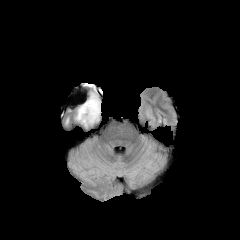
FLAIR MR image.
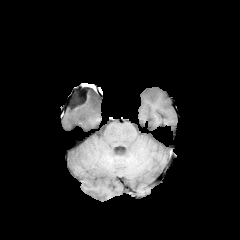
T1-weighted magnetic resonance.
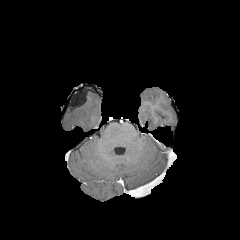
Same slice, post-contrast T1-weighted MRI.
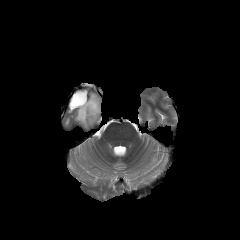
T2-weighted MRI.
240x240 px
The edema lies within 74:92:100:127.